512x512 px | Field of view 422x422 mm | CT

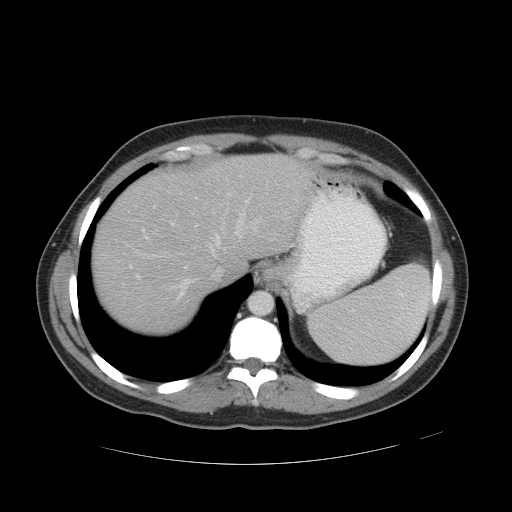

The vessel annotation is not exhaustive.
11 hepatic vessel regions are bounded by rect(142, 228, 144, 231); rect(171, 222, 174, 225); rect(129, 265, 131, 267); rect(195, 224, 197, 226); rect(235, 212, 245, 237); rect(137, 276, 140, 278); rect(227, 193, 230, 195); rect(145, 236, 148, 239); rect(210, 234, 220, 255); rect(179, 280, 188, 296); rect(245, 199, 249, 203).